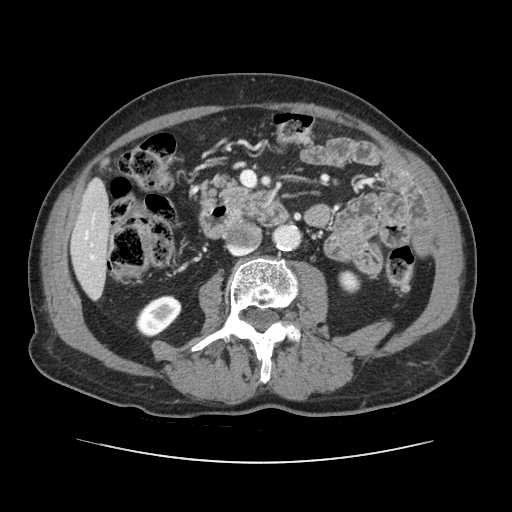

CT scan slice
The pancreas is located at {"x1": 237, "y1": 191, "x2": 272, "y2": 216}.